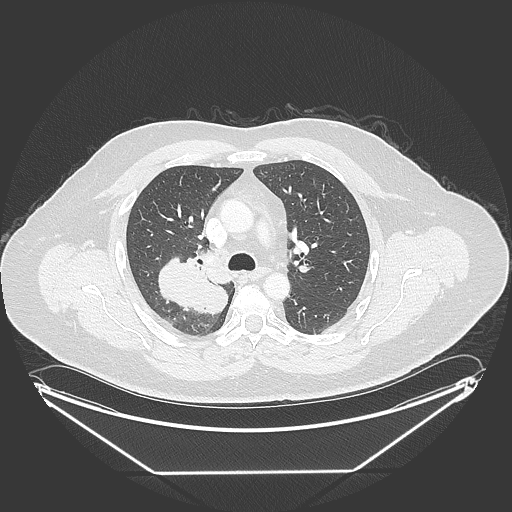
Computed tomography
Lung tumor: <bbox>159, 249, 229, 313</bbox>.